240x240 px; Head
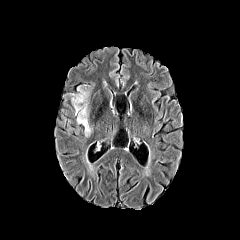
FLAIR MRI.
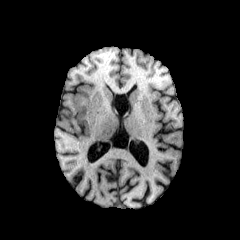
T1-weighted MR image.
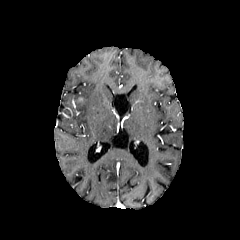
Same slice, post-contrast T1-weighted MR image.
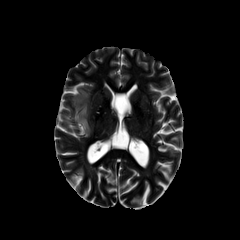
T2-weighted MR of the same slice.
edema:
  - 71:85:93:138
enhancing_tumor:
  - 72:96:83:108